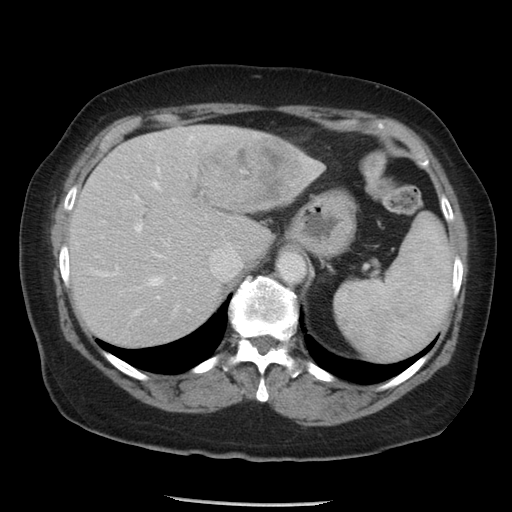
512x512 px. CT slice.
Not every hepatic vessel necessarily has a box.
[15/16] hepatic vessel: 152:181:159:189, 135:223:141:231, 173:198:176:201, 90:265:118:276, 133:309:140:314, 152:252:163:257, 157:296:159:299, 148:277:162:285, 134:194:140:201, 96:255:98:257, 225:241:231:249, 156:167:159:171, 172:276:174:278, 132:286:139:289, 126:176:128:179 | liver tumor: 202:137:303:204